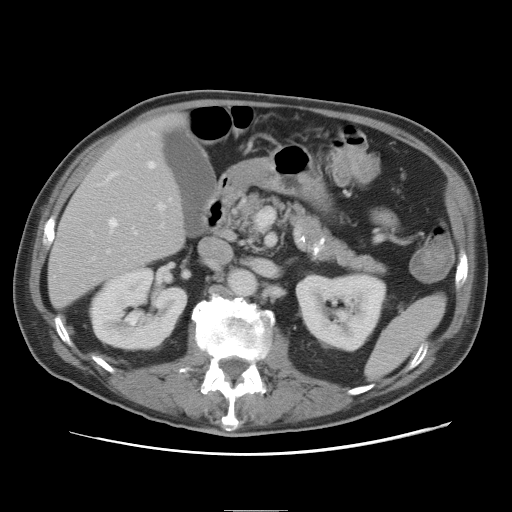

512x512 | CT scan slice | Liver
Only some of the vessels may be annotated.
- hepatic vessel: left=152, top=133, right=155, bottom=134; left=133, top=228, right=136, bottom=233; left=161, top=224, right=163, bottom=226; left=108, top=250, right=110, bottom=252; left=170, top=198, right=171, bottom=200; left=149, top=162, right=154, bottom=168; left=104, top=173, right=115, bottom=183; left=109, top=219, right=117, bottom=233; left=159, top=203, right=165, bottom=209